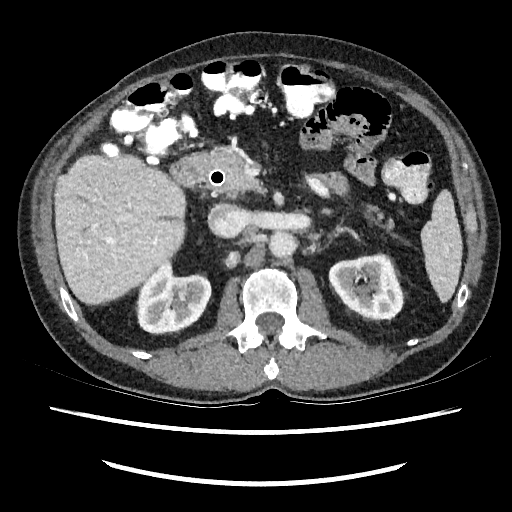 Liver, CT
Segmented structures:
- liver: <bbox>55, 154, 185, 303</bbox>
- kidney: <bbox>138, 263, 210, 332</bbox>, <bbox>330, 255, 402, 319</bbox>